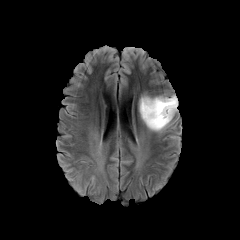
FLAIR magnetic resonance.
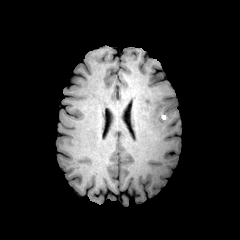
T1-weighted magnetic resonance.
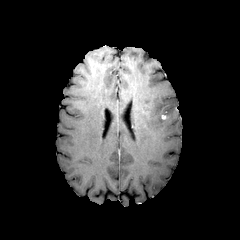
Post-contrast T1-weighted MR image.
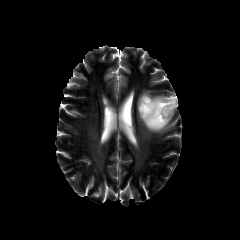
T2-weighted MR image.
Brain
Segmented structures:
• edema: (137, 92, 177, 133)
• non-enhancing tumor core: (140, 97, 168, 120)